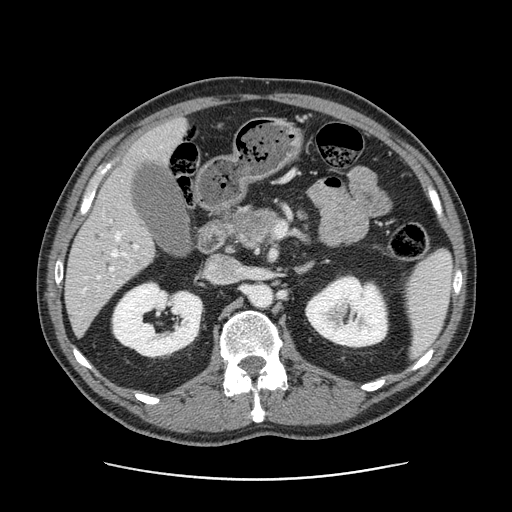
CT | 512x512

<segmentation>
  <pancreas><box>223,209,280,248</box></pancreas>
  <pancreatic_tumor><box>225,213,276,239</box></pancreatic_tumor>
</segmentation>